CT slice; Slice 61 of 93; Abdomen 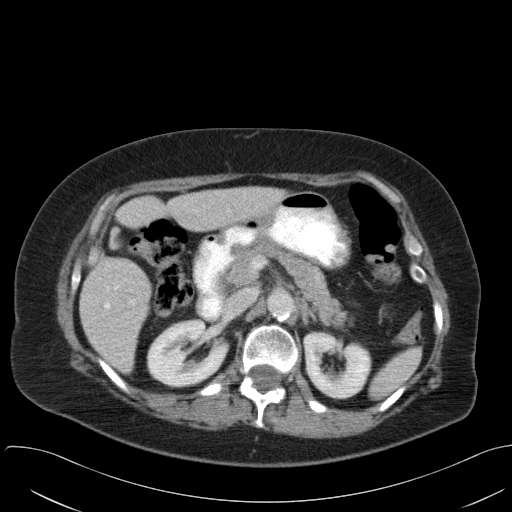 spleen:
  - (left=371, top=349, right=420, bottom=399)